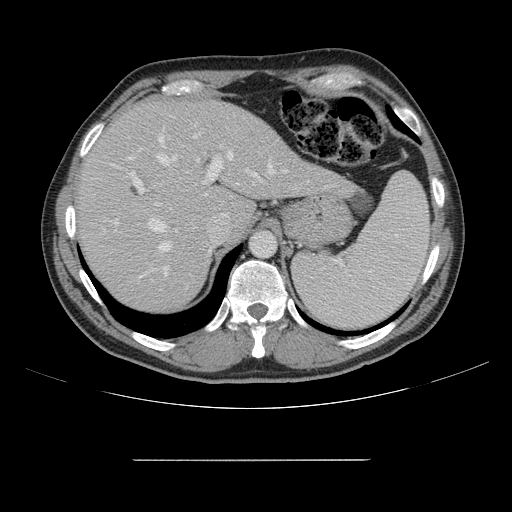 CT slice; Liver

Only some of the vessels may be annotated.
Findings:
- hepatic vessel (most prominent 15 of 25): 252 173 259 178, 163 266 168 275, 127 157 132 159, 171 156 176 160, 138 269 153 282, 149 220 166 231, 268 163 273 173, 158 136 164 147, 115 221 117 228, 158 155 169 165, 282 170 286 172, 208 158 222 179, 130 172 144 192, 227 152 232 159, 160 242 169 250